Slice 36 of 104 | Abdomen | 512x512 px | CT image | Field of view 424 mm wide, 2.50 mm slice spacing 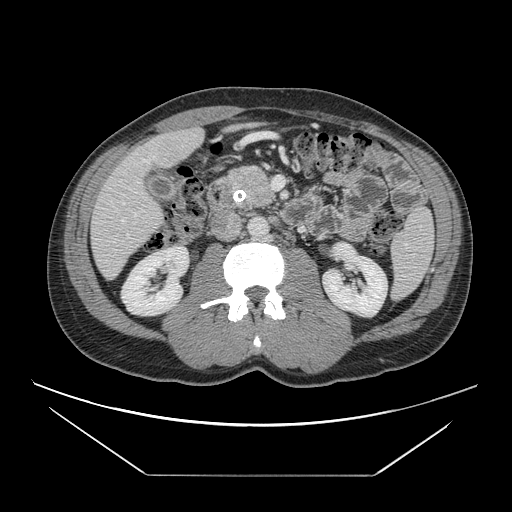
Segmented structures:
- pancreas: (x1=231, y1=168, x2=272, y2=208)